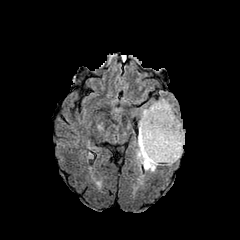
FLAIR MR.
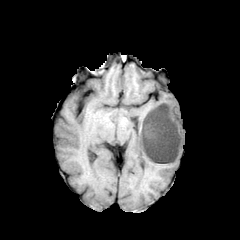
T1-weighted magnetic resonance of the same slice.
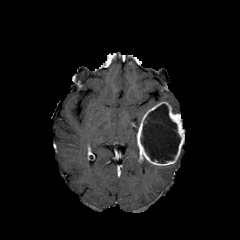
Same slice, post-contrast T1-weighted MR image.
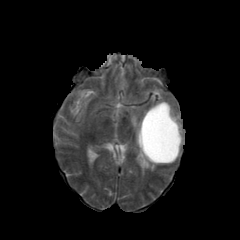
T2-weighted MRI.
Edema at 133,102,158,123; 141,160,158,172.
Non-enhancing tumor core at 142,104,179,163.
Enhancing tumor at 136,101,184,165.